Magnetic resonance, 34x47 px 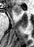

The anterior hippocampus is located at (x1=13, y1=7, x2=22, y2=14).